512x512; CT scan slice; Liver
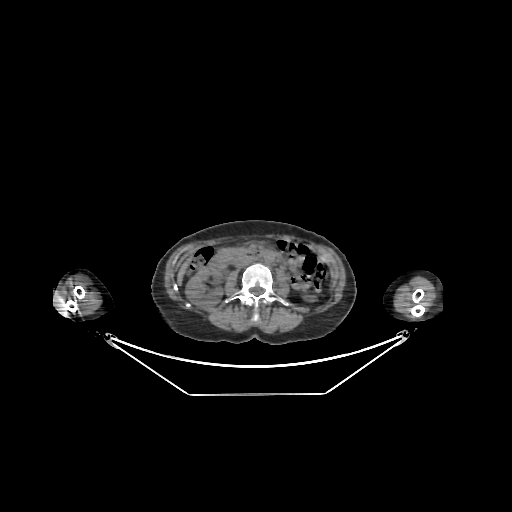

2 kidney regions appear at [302, 290, 316, 302], [185, 267, 225, 307]. The liver is at [178, 262, 187, 283].